Brain; Slice index 99
FLAIR MRI.
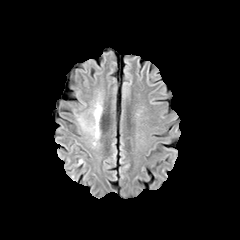
T1-weighted magnetic resonance.
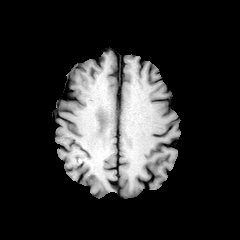
Post-contrast T1-weighted magnetic resonance.
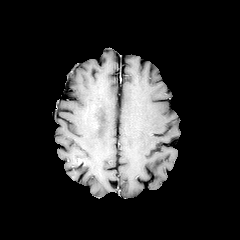
T2-weighted MRI.
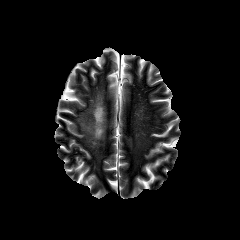
<segmentation>
  <edema>(left=77, top=94, right=102, bottom=147)</edema>
</segmentation>